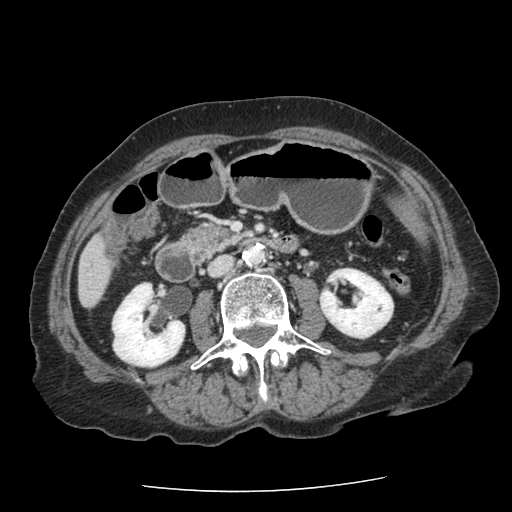
CT. 512x512 px.

Pancreas: bounding box box=[185, 224, 243, 258].